Computed tomography, Slice 161 of 289
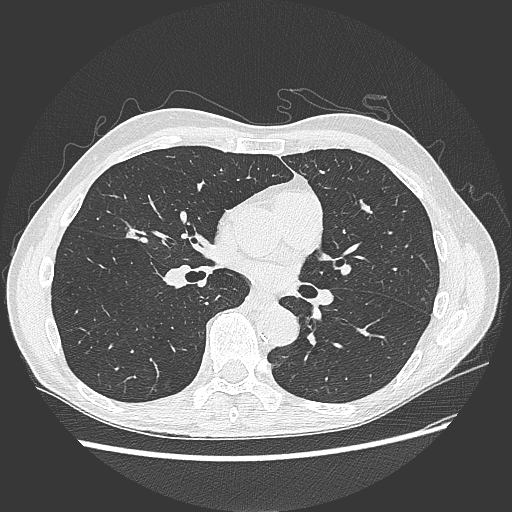 Lung tumor at <box>124,226,148,243</box>.